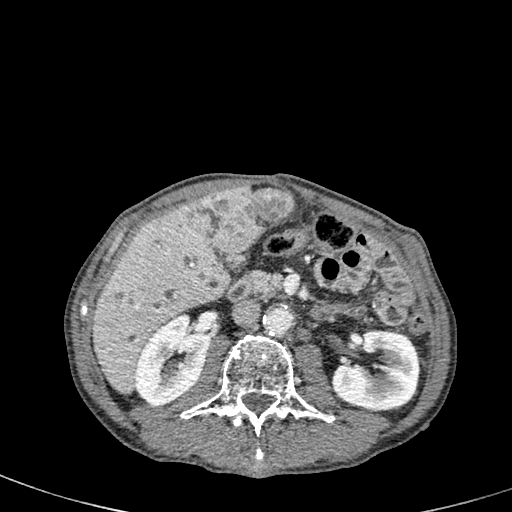

CT scan slice.

{"liver": ["[92, 202, 230, 394]"], "kidney": ["[333, 331, 418, 409]", "[134, 313, 212, 405]"], "liver_lesion": ["[192, 187, 292, 252]", "[107, 288, 122, 301]"]}